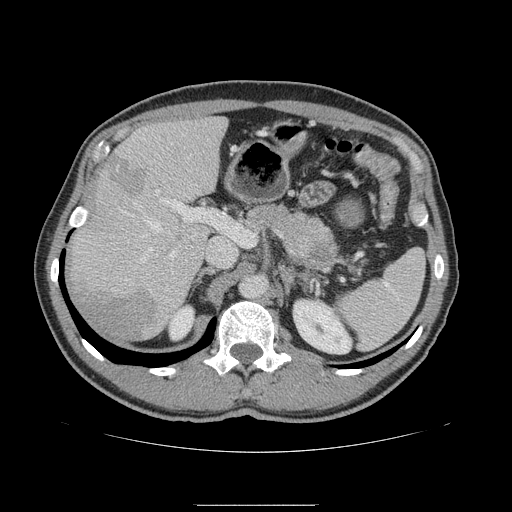 Image size 512x512. CT. pancreatic tumor: bbox(309, 241, 330, 261) | pancreas: bbox(247, 204, 344, 271)